CT; 512x512
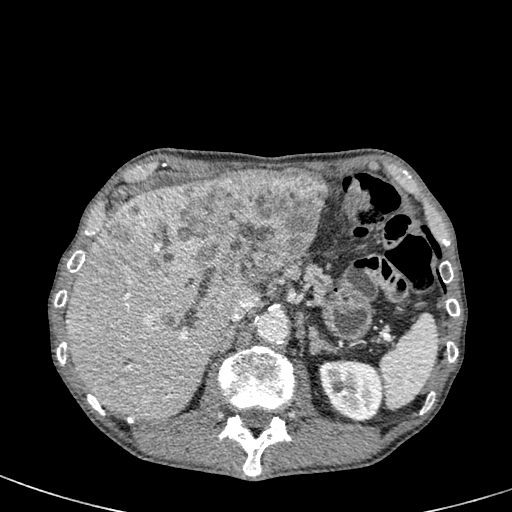 2 liver regions are located at 65:182:257:419, 263:168:315:174. The kidney is located at 320:361:381:419. 3 focal liver lesion regions are located at 163:313:175:325, 178:170:329:282, 108:223:130:241.